FLAIR MR image.
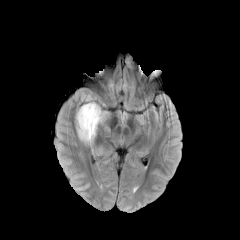
T1-weighted magnetic resonance.
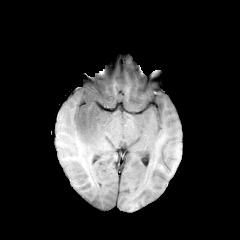
Post-contrast T1-weighted MR.
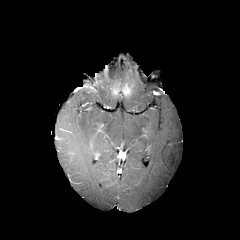
T2-weighted MR image.
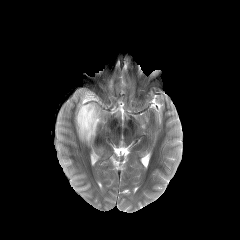
Head. Image size 240x240.
The edema is at (75, 91, 107, 144).